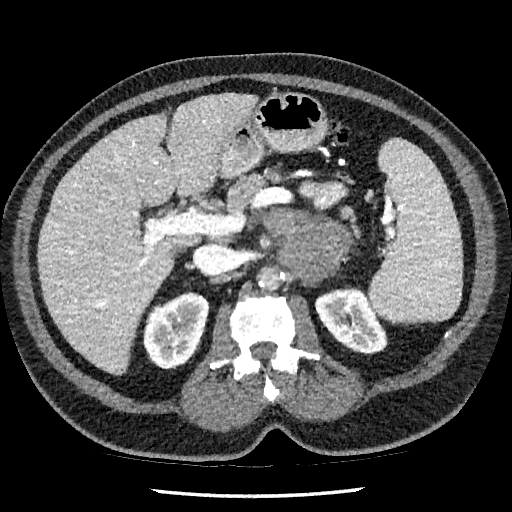

CT.
Liver — 39:94:256:373.
Kidney — 144:293:208:368, 316:290:385:352.